Image size 240x240.
FLAIR MRI.
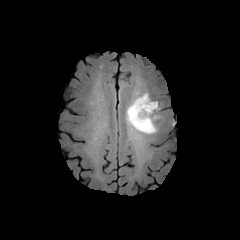
T1-weighted magnetic resonance.
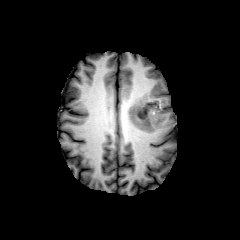
Post-contrast T1-weighted MR.
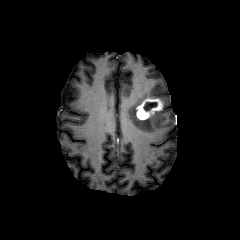
T2-weighted MR image.
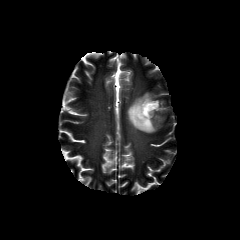
The enhancing tumor appears at (left=135, top=97, right=162, bottom=120). The non-enhancing tumor core is at (left=144, top=102, right=156, bottom=110). The edema is at (left=126, top=92, right=162, bottom=134).